Slice 77 of 155, Head
FLAIR MRI.
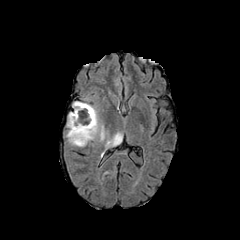
T1-weighted MRI.
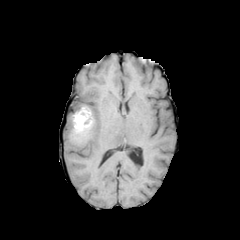
Post-contrast T1-weighted MR image.
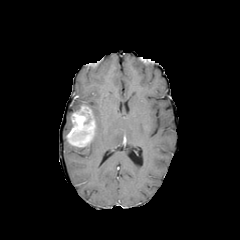
T2-weighted MR.
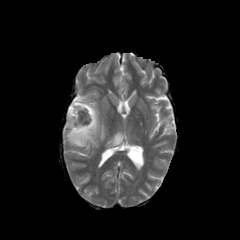
Findings:
- enhancing tumor: bbox=[66, 106, 96, 146]
- edema: bbox=[67, 112, 72, 132]; bbox=[106, 132, 122, 147]; bbox=[72, 97, 106, 142]
- non-enhancing tumor core: bbox=[79, 111, 89, 125]